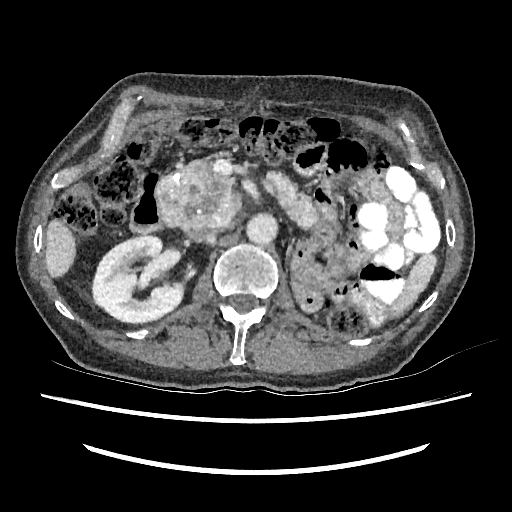
Computed tomography.

The kidney appears at 93, 236, 182, 322. The liver is located at 46, 221, 75, 276.